MR | Slice index 24 | 320x320 px 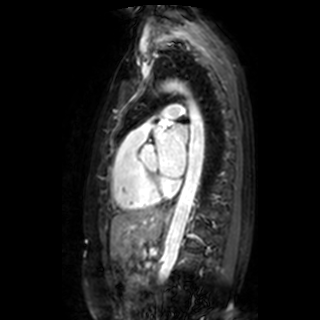

left atrium: rect(155, 125, 187, 177)